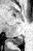
Hippocampus; Magnetic resonance
Posterior hippocampus: bounding box bbox(9, 37, 22, 45).